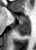
Magnetic resonance. Hippocampus.
anterior_hippocampus:
  - bbox(13, 14, 16, 16)
  - bbox(17, 15, 29, 21)
posterior_hippocampus:
  - bbox(17, 22, 29, 36)